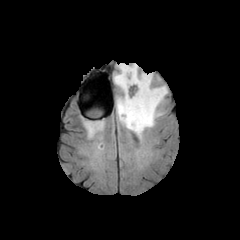
FLAIR MR image.
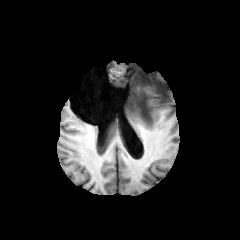
T1-weighted MR.
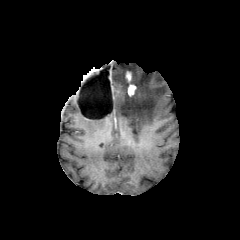
Post-contrast T1-weighted MRI of the same slice.
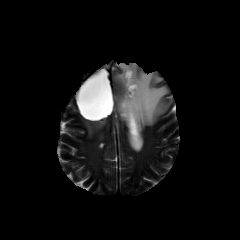
T2-weighted MR image.
Image size 240x240
enhancing_tumor:
  - (126,72,135,95)
non-enhancing_tumor_core:
  - (124,76,138,97)
edema:
  - (113,64,167,137)